FLAIR MR image.
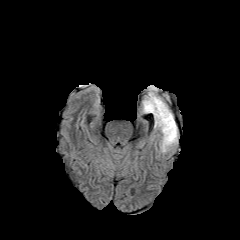
T1-weighted MRI.
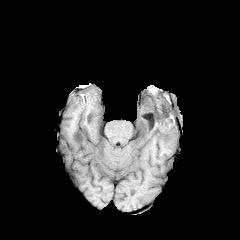
Post-contrast T1-weighted MR image.
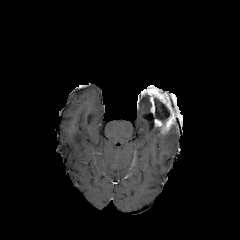
T2-weighted magnetic resonance.
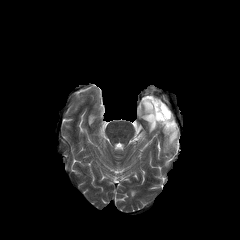
Brain
{"non-enhancing_tumor_core": [{"x1": 150, "y1": 99, "x2": 169, "y2": 121}, {"x1": 142, "y1": 91, "x2": 151, "y2": 107}], "edema": [{"x1": 142, "y1": 98, "x2": 149, "y2": 113}, {"x1": 154, "y1": 126, "x2": 179, "y2": 152}], "enhancing_tumor": [{"x1": 145, "y1": 88, "x2": 175, "y2": 132}]}